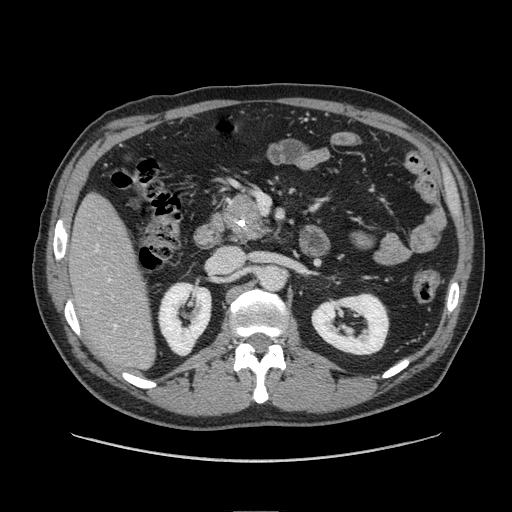

Computed tomography, 512x512 px, Abdomen
pancreatic tumor: region(242, 226, 257, 237) | pancreas: region(215, 192, 274, 245)